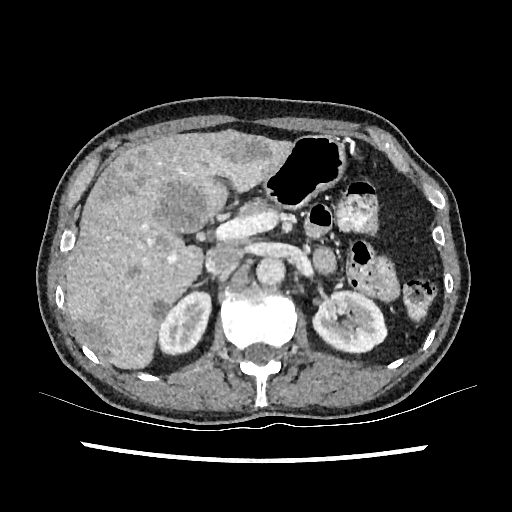
Liver; CT image

Liver at x1=66, y1=131, x2=294, y2=368.
Hepatic lesion at x1=134, y1=175, x2=145, y2=186; x1=150, y1=299, x2=170, y2=320; x1=207, y1=135, x2=272, y2=165; x1=74, y1=320, x2=114, y2=355; x1=158, y1=184, x2=206, y2=232; x1=156, y1=235, x2=169, y2=248; x1=99, y1=173, x2=134, y2=201; x1=136, y1=344, x2=146, y2=353; x1=127, y1=265, x2=140, y2=278; x1=124, y1=162, x2=133, y2=170.
Kidney at x1=313, y1=291, x2=386, y2=352; x1=159, y1=292, x2=210, y2=354.